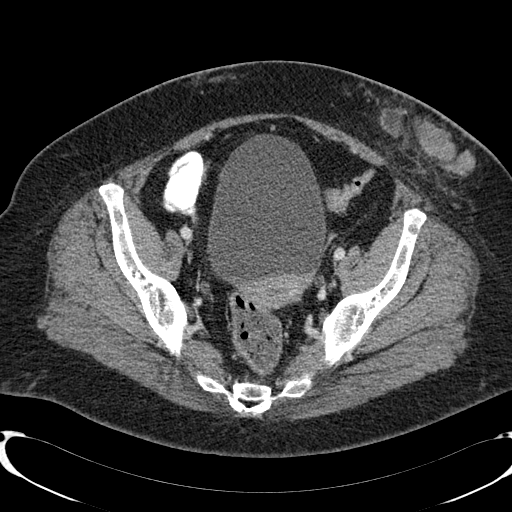 CT scan slice

urinary_bladder:
  - [207, 134, 325, 285]